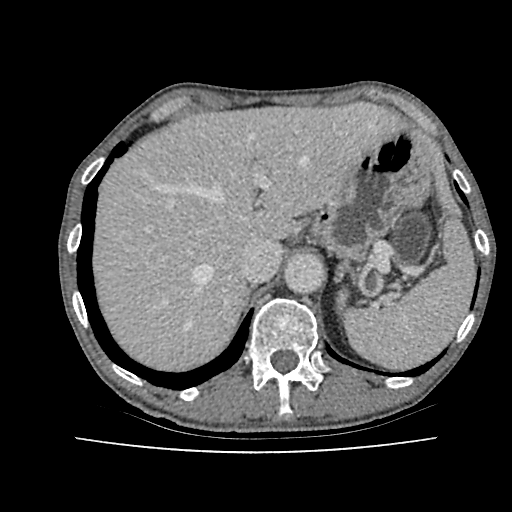

Computed tomography | 512x512 px | Liver
Liver: bounding box (x1=91, y1=104, x2=406, y2=370).